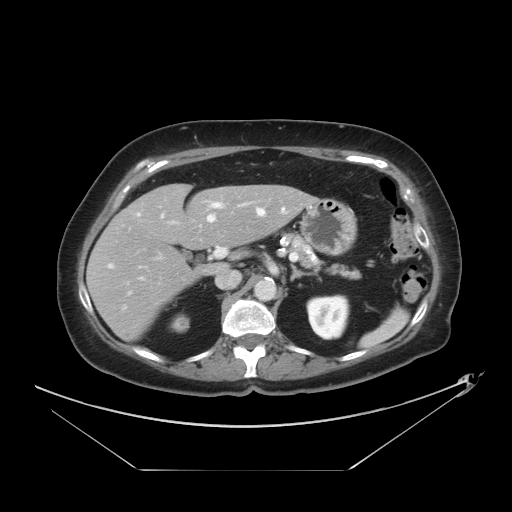
Abdomen | Computed tomography
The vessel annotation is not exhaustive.
hepatic vessel: (123, 307, 125, 308), (281, 208, 286, 213), (109, 265, 112, 268), (161, 214, 163, 217), (210, 246, 226, 257), (239, 202, 251, 206), (128, 292, 130, 294), (207, 214, 215, 221), (139, 277, 142, 279), (256, 208, 264, 216), (138, 213, 140, 215), (211, 202, 222, 207)